Head; Slice 137 of 155; Field of view 240x240 mm
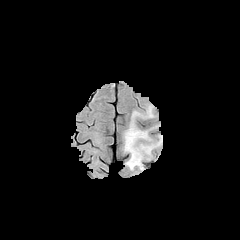
FLAIR MR.
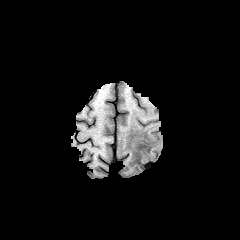
T1-weighted magnetic resonance of the same slice.
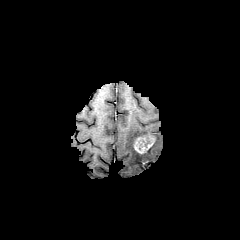
Same slice, post-contrast T1-weighted magnetic resonance.
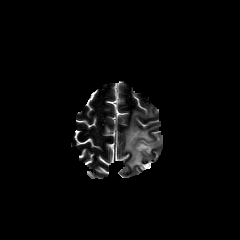
T2-weighted magnetic resonance.
Segmented structures:
- edema: {"x1": 124, "y1": 118, "x2": 159, "y2": 169}
- enhancing tumor: {"x1": 134, "y1": 137, "x2": 153, "y2": 153}
- non-enhancing tumor core: {"x1": 134, "y1": 134, "x2": 150, "y2": 145}